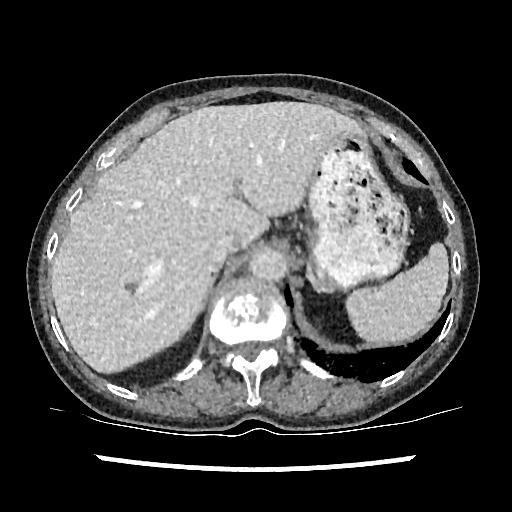

CT scan slice; Abdomen

The hepatic lesion is located at bbox(125, 284, 137, 294). The liver is at bbox(53, 103, 365, 371).